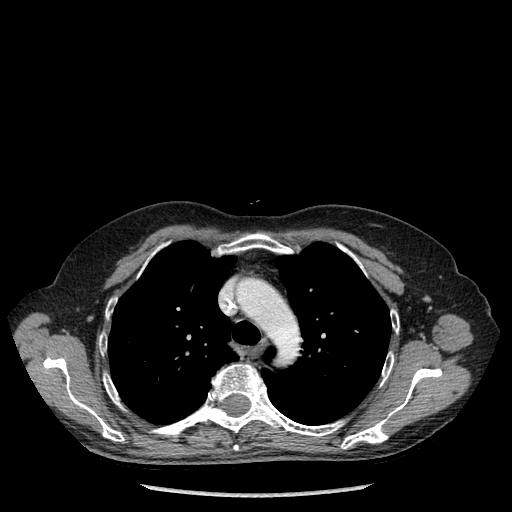

Image size 512x512 | CT
Annotated regions:
• lung: x1=265, y1=348, x2=274, y2=362; x1=264, y1=242, x2=390, y2=425; x1=108, y1=240, x2=260, y2=424
• bone: x1=390, y1=309, x2=399, y2=332; x1=150, y1=364, x2=344, y2=436; x1=216, y1=233, x2=293, y2=254; x1=380, y1=352, x2=393, y2=385; x1=43, y1=356, x2=124, y2=441; x1=99, y1=333, x2=106, y2=355; x1=341, y1=368, x2=442, y2=448; x1=337, y1=243, x2=365, y2=274; x1=137, y1=247, x2=158, y2=277; x1=105, y1=297, x2=116, y2=318; x1=103, y1=373, x2=124, y2=409